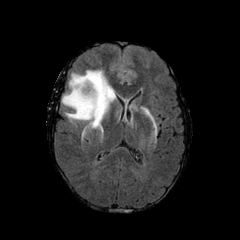
FLAIR magnetic resonance.
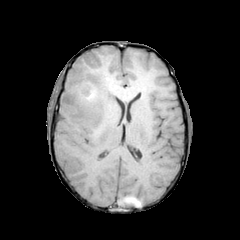
T1-weighted MRI.
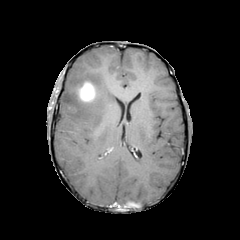
Post-contrast T1-weighted MR of the same slice.
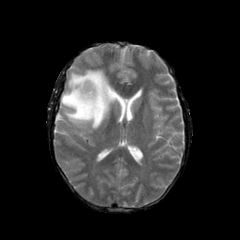
T2-weighted MR image of the same slice.
Head
enhancing tumor: bbox(78, 82, 95, 102) | edema: bbox(61, 69, 116, 127)